512x512, Image width 350 mm, CT 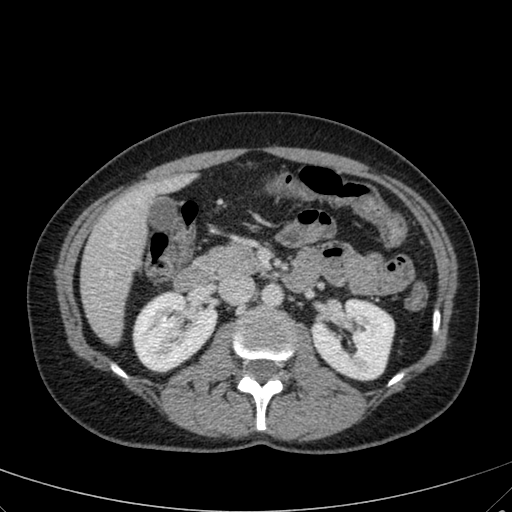
2 kidney regions are located at region(134, 293, 215, 370); region(313, 300, 393, 379). The liver is at region(80, 176, 184, 343).